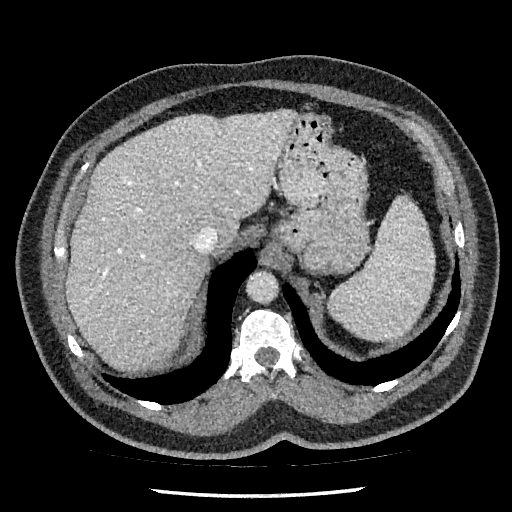
CT scan slice. The liver is located at bbox=[66, 110, 296, 370].